240x240 px | Field of view 240x240 mm | Slice index 88
FLAIR MRI.
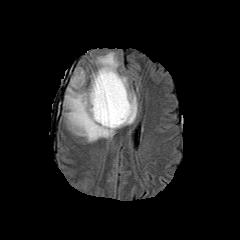
T1-weighted MR image.
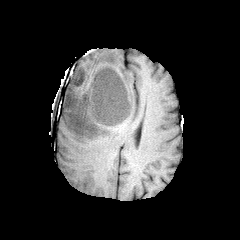
Post-contrast T1-weighted MR.
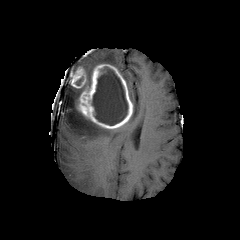
T2-weighted MR image.
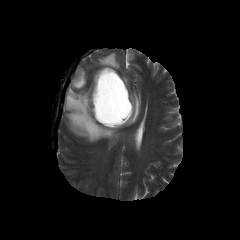
<segmentation>
  <edema>[63,83,115,142], [90,52,120,69], [120,74,138,127]</edema>
  <enhancing_tumor>[70,64,133,129]</enhancing_tumor>
  <non-enhancing_tumor_core>[92,69,128,125]</non-enhancing_tumor_core>
</segmentation>